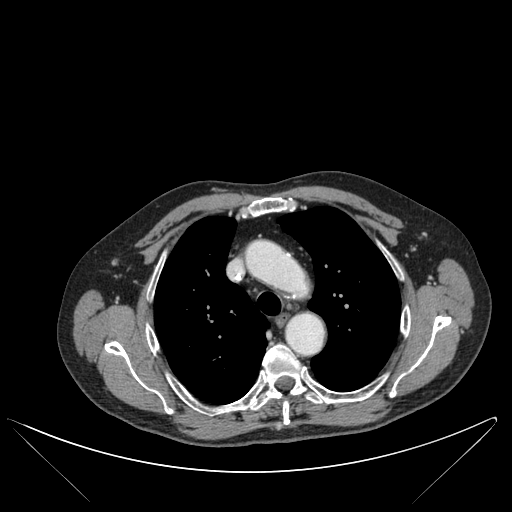 CT scan slice
Bone — bbox(386, 251, 397, 272); bbox(212, 344, 387, 424); bbox(390, 316, 450, 397); bbox(105, 341, 172, 413); bbox(146, 324, 158, 353); bbox(148, 257, 163, 297); bbox(400, 306, 410, 335); bbox(166, 374, 199, 409); bbox(248, 197, 295, 216).
Lung — bbox(154, 216, 280, 404); bbox(277, 207, 400, 391).